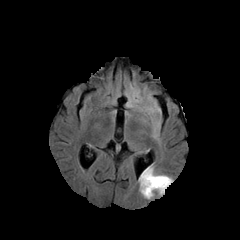
FLAIR MRI.
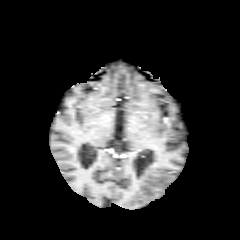
T1-weighted magnetic resonance.
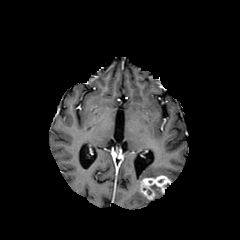
Post-contrast T1-weighted MR.
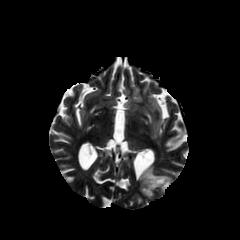
T2-weighted magnetic resonance.
240x240. Head.
Enhancing tumor: bounding box (left=140, top=175, right=170, bottom=199).
Edema: bounding box (left=152, top=187, right=164, bottom=195), (left=137, top=162, right=155, bottom=199).